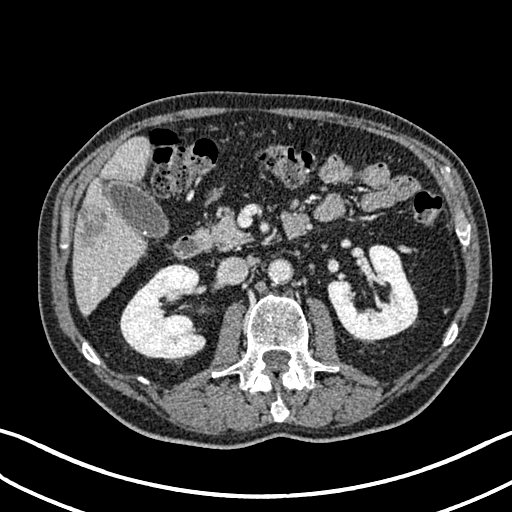 Computed tomography. 512x512 px. The hepatic lesion is bounded by [80, 206, 106, 245]. 2 kidney regions are bounded by [121, 265, 204, 358], [328, 245, 417, 339]. The liver is located at [73, 137, 148, 314].